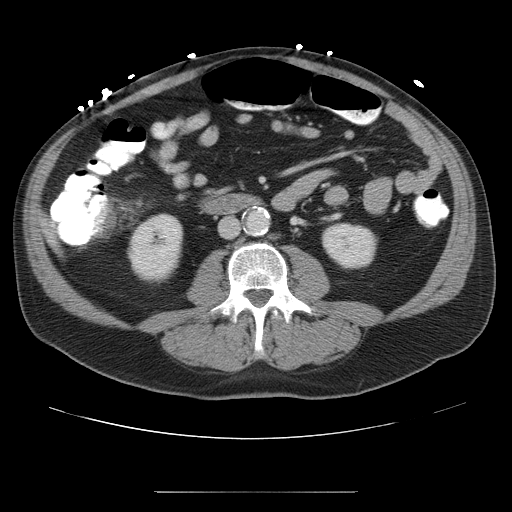

512x512 | CT image

• colon tumor: <box>96,203,117,237</box>